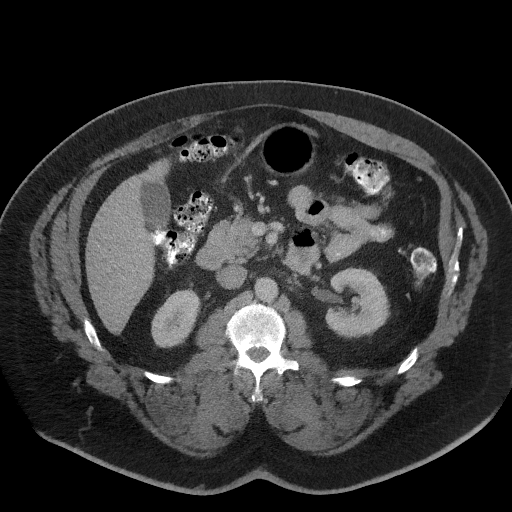 Computed tomography, Abdomen
Findings:
- pancreas: <box>196,216,260,270</box>